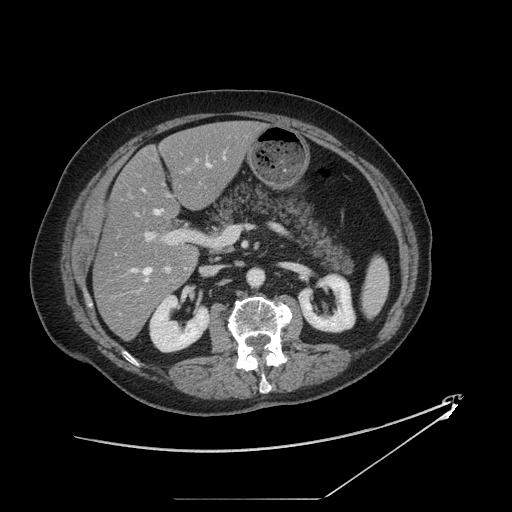

CT scan slice. Abdomen.

pancreas: bbox=[211, 183, 356, 277]